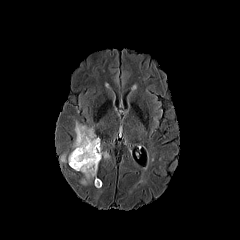
FLAIR MR.
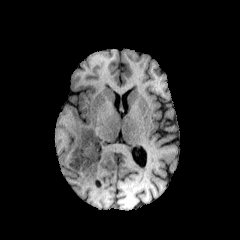
T1-weighted MR of the same slice.
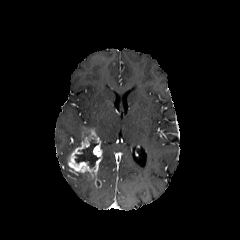
Post-contrast T1-weighted magnetic resonance.
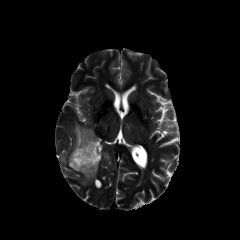
T2-weighted MRI of the same slice.
Head | 240x240
The enhancing tumor is located at bbox(68, 127, 102, 179). 3 edema regions are located at bbox(81, 172, 92, 185); bbox(59, 153, 70, 163); bbox(71, 121, 89, 153). The non-enhancing tumor core lies within bbox(74, 140, 98, 168).